Brain
FLAIR magnetic resonance.
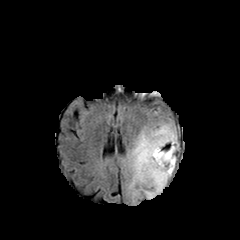
T1-weighted MR.
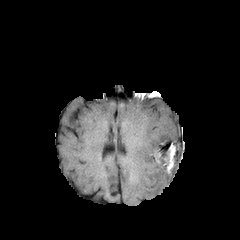
Post-contrast T1-weighted MR image.
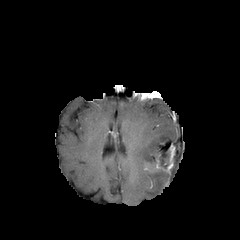
T2-weighted MR.
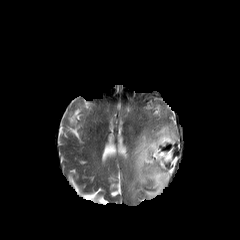
Edema: bounding box (125, 120, 178, 201).
Enhancing tumor: bounding box (167, 145, 174, 173).